Slice 109 of 151. Computed tomography.
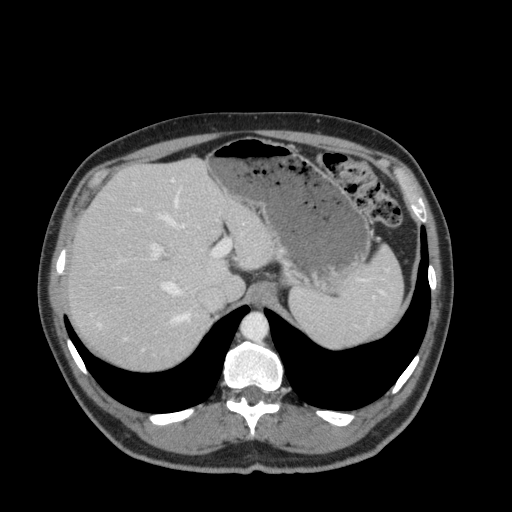

Annotated regions:
* liver: x1=336 y1=243 x2=403 y2=347, x1=68 y1=159 x2=276 y2=369